Computed tomography; Field of view 372 mm wide, 2.50 mm slice spacing; Slice 50 of 89 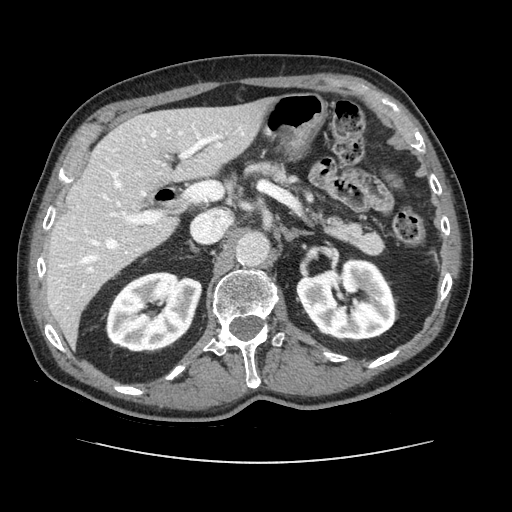

pancreas:
  - box=[322, 217, 383, 255]
  - box=[245, 161, 289, 184]